MRI, Slice 25 of 32, Hippocampus

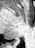 The posterior hippocampus is located at [13, 41, 15, 42].